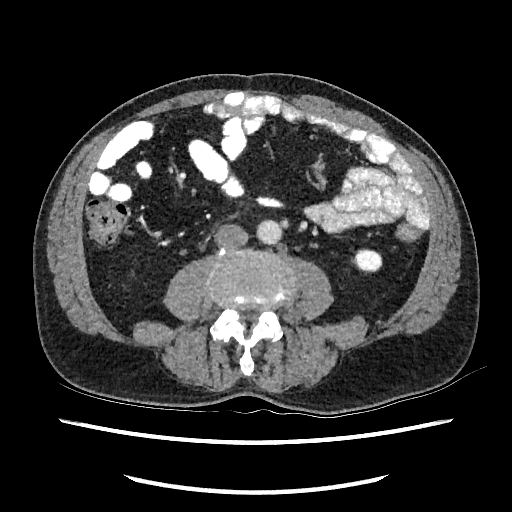

Computed tomography
The kidney is located at rect(354, 249, 381, 271).